CT | Image width 314 mm
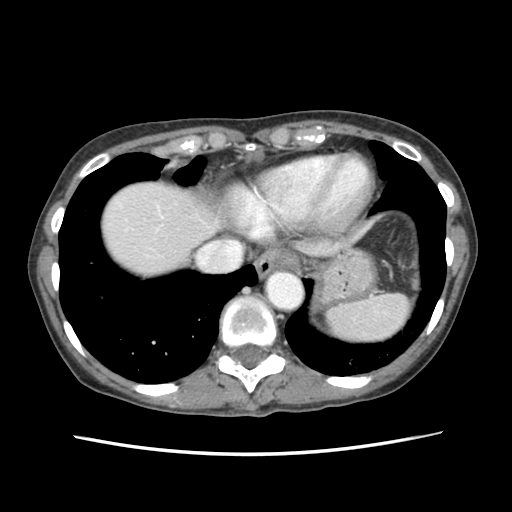

<segmentation>
  <spleen>(left=325, top=294, right=411, bottom=346)</spleen>
</segmentation>